Slice 228 of 689, CT slice 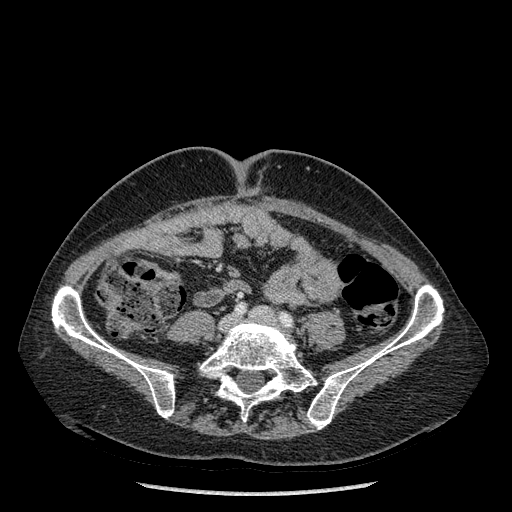

Bone — [307,284,443,429], [52,285,174,418], [199,316,317,421].